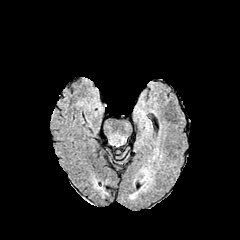
FLAIR MR.
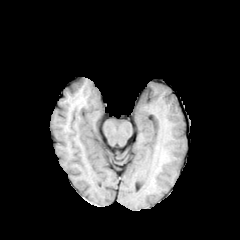
T1-weighted magnetic resonance.
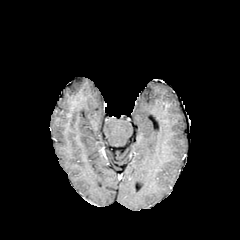
Post-contrast T1-weighted MR image of the same slice.
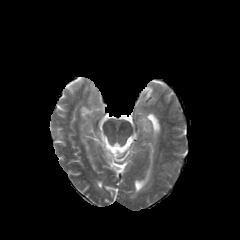
T2-weighted MRI.
Brain; 240x240
The edema is bounded by [141, 170, 150, 189].